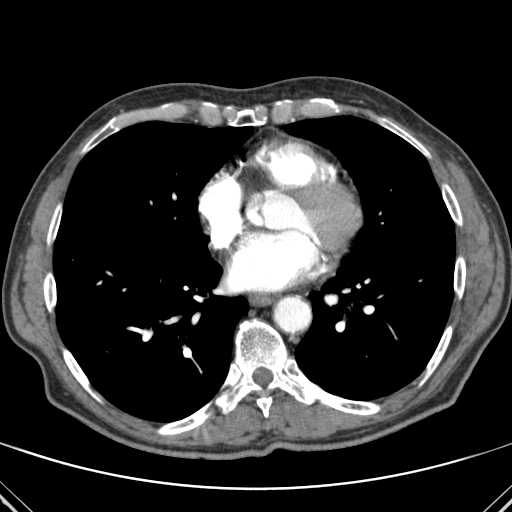 Thorax, Image size 512x512, CT slice
lung:
  - x1=283, y1=116, x2=455, y2=399
  - x1=53, y1=121, x2=252, y2=421
bone:
  - x1=256, y1=396, x2=271, y2=417
  - x1=454, y1=257, x2=465, y2=297
  - x1=378, y1=118, x2=430, y2=157
  - x1=43, y1=273, x2=56, y2=311
  - x1=47, y1=205, x2=61, y2=244
  - x1=442, y1=184, x2=462, y2=225
  - x1=63, y1=349, x2=99, y2=400
  - x1=229, y1=109, x2=266, y2=126
  - x1=157, y1=403, x2=210, y2=434
  - x1=310, y1=98, x2=336, y2=108
  - x1=215, y1=319, x2=379, y2=415
  - x1=420, y1=326, x2=451, y2=384
  - x1=82, y1=118, x2=118, y2=152
  - x1=203, y1=103, x2=215, y2=108